Lower abdomen, Computed tomography, Field of view 434x434 mm 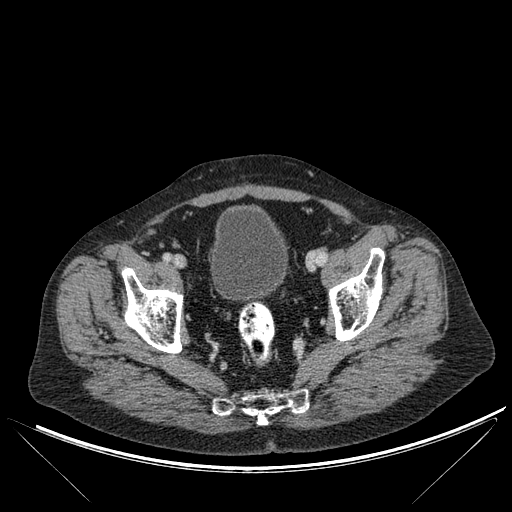
3 bone regions are located at [x1=122, y1=268, x2=182, y2=353], [x1=329, y1=248, x2=384, y2=341], [x1=212, y1=389, x2=308, y2=424]. The urinary bladder lies within [x1=210, y1=205, x2=287, y2=301].